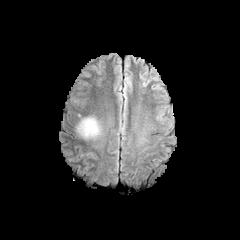
FLAIR magnetic resonance.
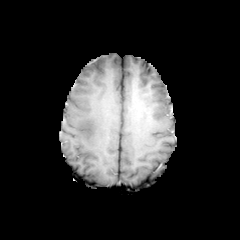
Same slice, T1-weighted MR image.
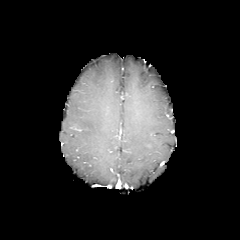
Same slice, post-contrast T1-weighted MRI.
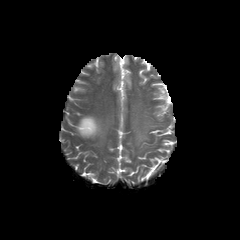
Same slice, T2-weighted MR.
240x240.
Edema: <box>76,116,102,139</box>.